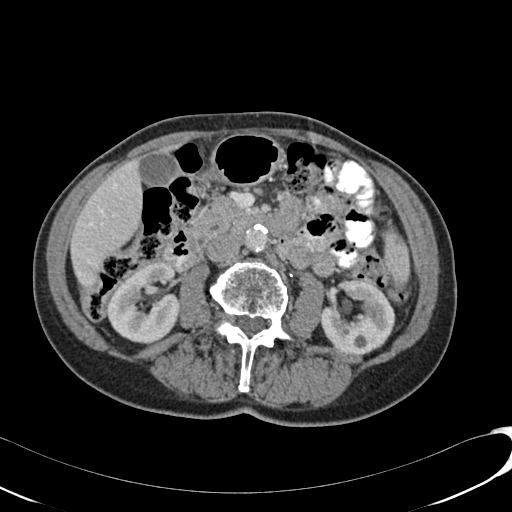
512x512 px. CT slice. {
  "kidney": [
    "<bbox>107, 262, 179, 342</bbox>",
    "<bbox>321, 281, 393, 354</bbox>",
    "<bbox>329, 288, 337, 302</bbox>",
    "<bbox>391, 267, 402, 282</bbox>"
  ],
  "liver": [
    "<bbox>159, 143, 182, 152</bbox>",
    "<bbox>71, 159, 142, 286</bbox>"
  ]
}